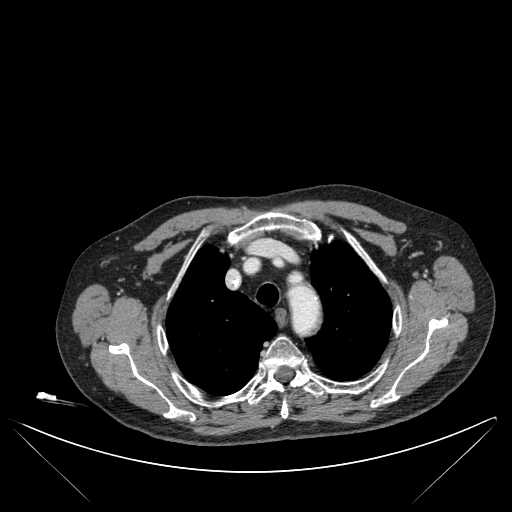 CT slice, Thorax
<segmentation>
  <bone>l=228, t=212, r=320, b=244; l=345, t=232, r=384, b=280; l=281, t=400, r=287, b=417; l=181, t=249, r=194, b=275; l=215, t=337, r=386, b=405; l=393, t=306, r=401, b=334; l=157, t=326, r=167, b=353; l=172, t=372, r=207, b=405; l=371, t=318, r=447, b=406; l=109, t=343, r=195, b=420</bone>
  <lung>l=166, t=245, r=276, b=395; l=306, t=241, r=391, b=379; l=257, t=284, r=278, b=305</lung>
</segmentation>